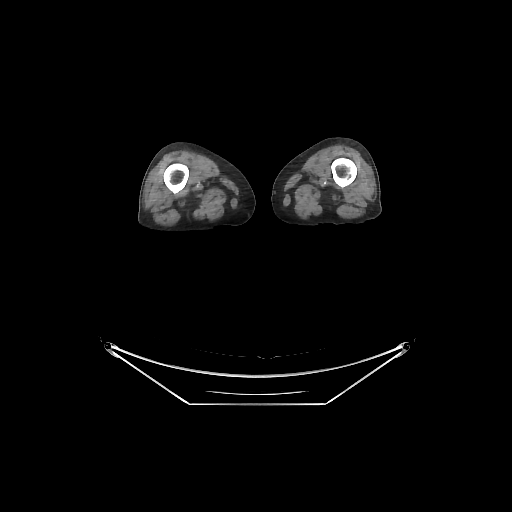 512x512 px; CT

Segmented structures:
- bone: 163 163 188 193, 331 158 356 187